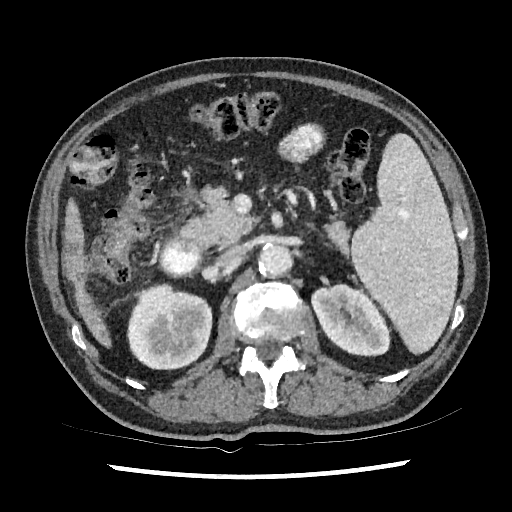 Image size 512x512, CT image

Kidney = (x1=311, y1=285, x2=389, y2=355), (x1=128, y1=284, x2=211, y2=368).
Liver = (x1=64, y1=252, x2=109, y2=345), (x1=65, y1=200, x2=86, y2=269).
Liver lesion = (x1=85, y1=304, x2=100, y2=326), (x1=66, y1=235, x2=85, y2=283).